Slice 78 of 122. CT scan slice.

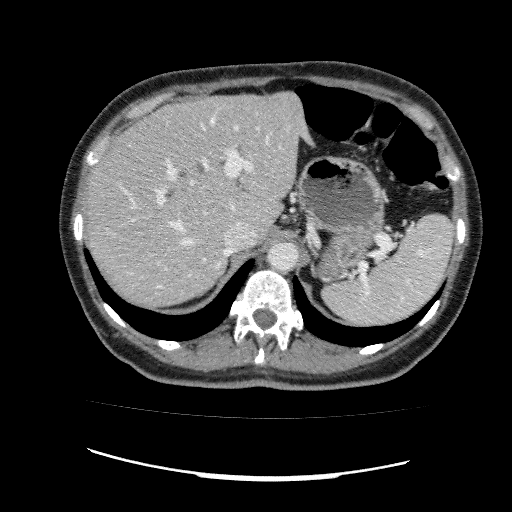
The liver is at 83:91:313:307.